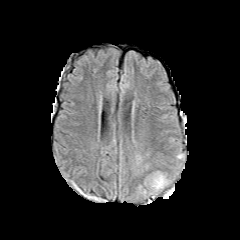
FLAIR MRI.
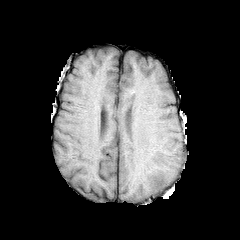
T1-weighted MR of the same slice.
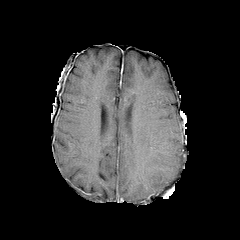
Same slice, post-contrast T1-weighted magnetic resonance.
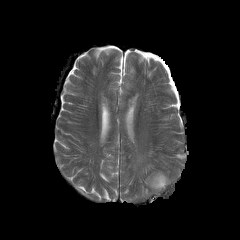
T2-weighted MRI.
Brain; 240x240
The edema appears at l=143, t=172, r=170, b=197.